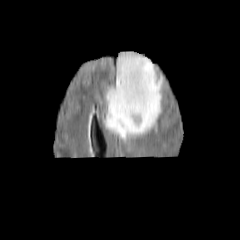
FLAIR MRI.
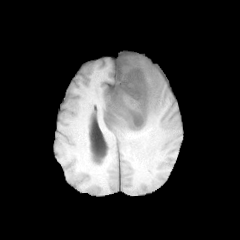
Same slice, T1-weighted MR image.
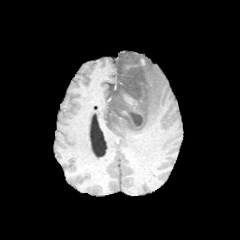
Post-contrast T1-weighted MR image.
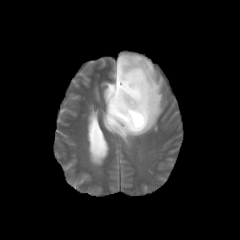
T2-weighted MRI.
Annotated regions:
- enhancing tumor: <box>125,95,136,105</box>
- edema: <box>103,52,163,138</box>
- non-enhancing tumor core: <box>114,58,146,129</box>